MRI. 36x46.
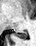

posterior hippocampus: 12 31 27 39